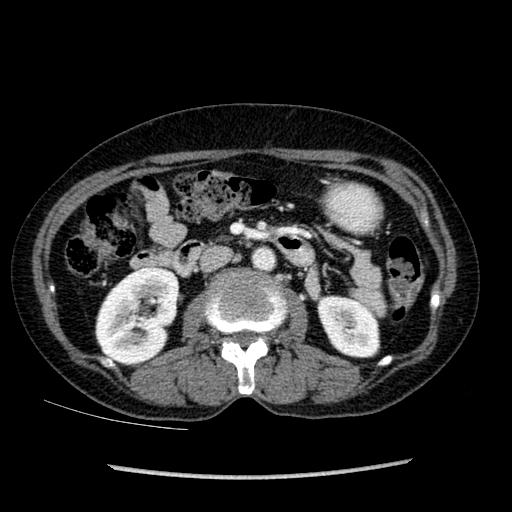

Abdomen; CT slice

kidney: box=[96, 268, 177, 363]; box=[319, 297, 377, 356]